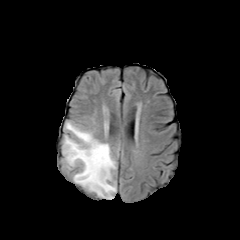
FLAIR magnetic resonance.
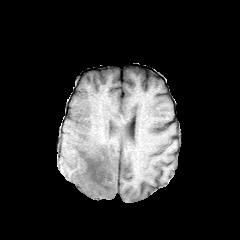
Same slice, T1-weighted MRI.
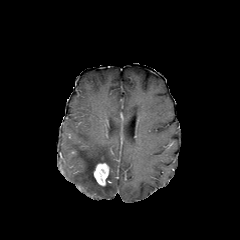
Post-contrast T1-weighted magnetic resonance.
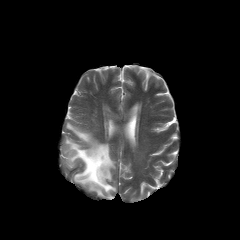
T2-weighted MR.
Head. 240x240.
The edema is bounded by [x1=62, y1=121, x2=116, y2=199]. The enhancing tumor is bounded by [x1=94, y1=162, x2=109, y2=185]. 2 non-enhancing tumor core regions appear at [x1=98, y1=178, x2=111, y2=190], [x1=80, y1=150, x2=108, y2=183].